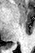
Magnetic resonance | 35x53 | Hippocampus
posterior hippocampus: <box>12,44,15,45</box>